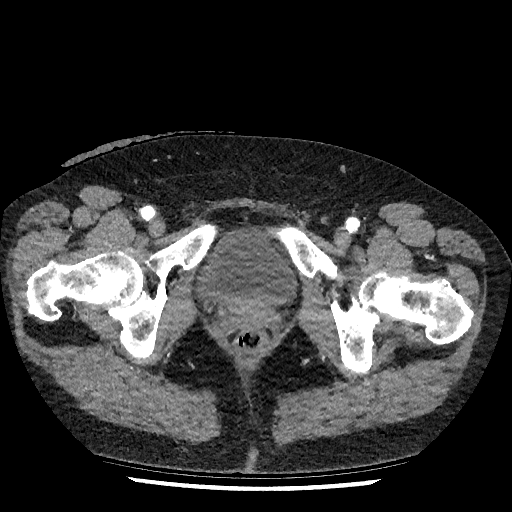

Lower abdomen | Image size 512x512 | CT slice

<segmentation>
  <urinary_bladder>l=199, t=227, r=296, b=310</urinary_bladder>
</segmentation>